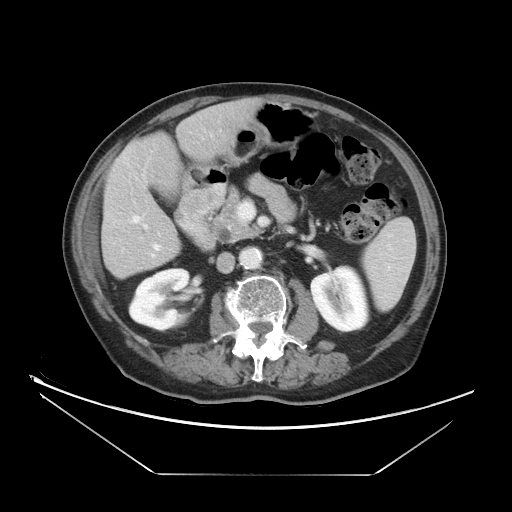
CT image, Liver
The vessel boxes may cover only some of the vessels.
liver_tumor:
  - box(111, 229, 124, 242)
hepatic_vessel:
  - box(154, 245, 159, 249)
  - box(134, 218, 137, 220)